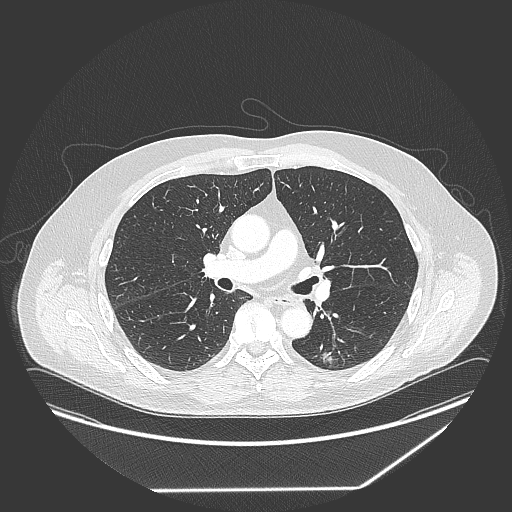
CT, Lung
lung_tumor:
  - l=320, t=352, r=333, b=364